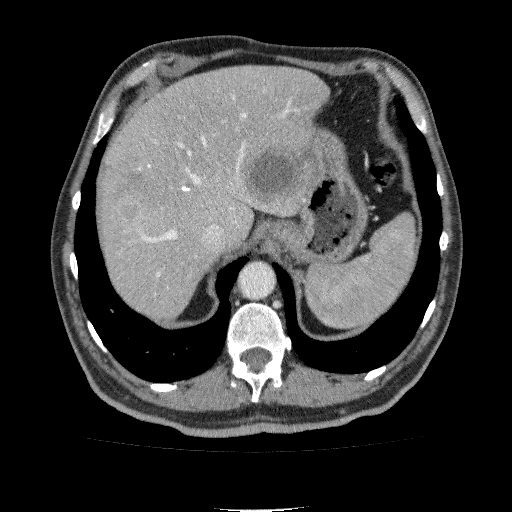

CT image
Annotated regions:
* hepatic lesion: (x1=242, y1=143, x2=317, y2=206), (x1=103, y1=164, x2=111, y2=173), (x1=119, y1=203, x2=138, y2=219), (x1=108, y1=167, x2=144, y2=201)
* liver: (x1=98, y1=68, x2=329, y2=322)